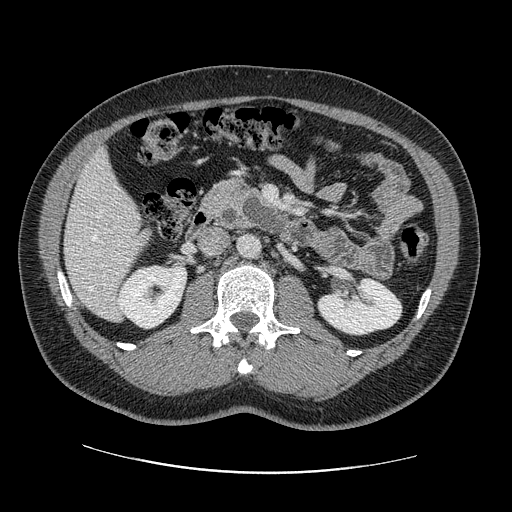
CT slice
Pancreas at x1=199 y1=178 x2=257 y2=230.